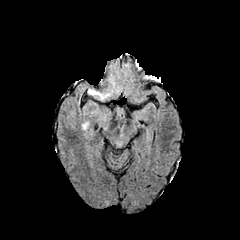
FLAIR MR image.
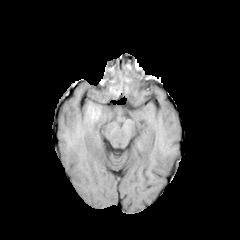
T1-weighted MR image of the same slice.
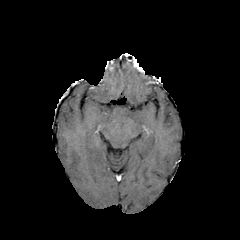
Post-contrast T1-weighted MR.
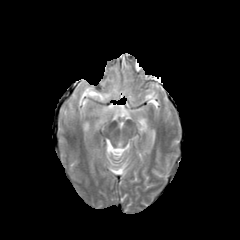
T2-weighted MR.
Brain
Edema at (left=88, top=89, right=110, bottom=100).